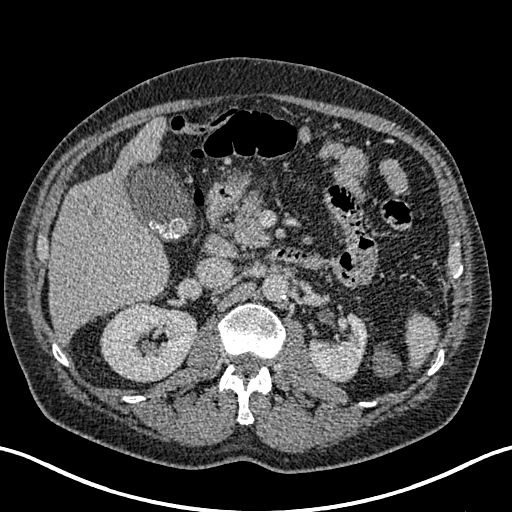
Abdomen; 512x512; CT
Segmented structures:
- liver: box=[49, 119, 170, 343]
- kidney: box=[310, 315, 366, 380]; box=[102, 304, 196, 381]
- liver lesion: box=[77, 194, 100, 221]